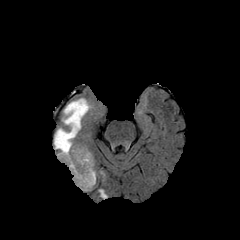
FLAIR MR.
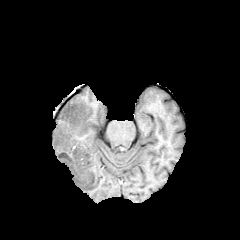
T1-weighted MR image.
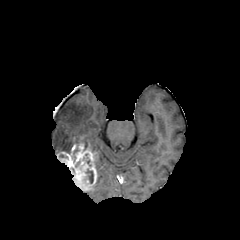
Post-contrast T1-weighted MR image.
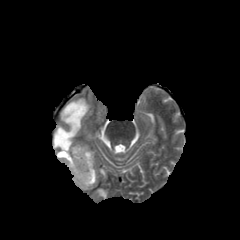
T2-weighted MR of the same slice.
<segmentation>
  <edema>[x1=54, y1=98, x2=92, y2=152], [x1=96, y1=188, x2=106, y2=198]</edema>
  <non-enhancing_tumor_core>[x1=86, y1=169, x2=93, y2=183]</non-enhancing_tumor_core>
  <enhancing_tumor>[x1=57, y1=145, x2=97, y2=190]</enhancing_tumor>
</segmentation>